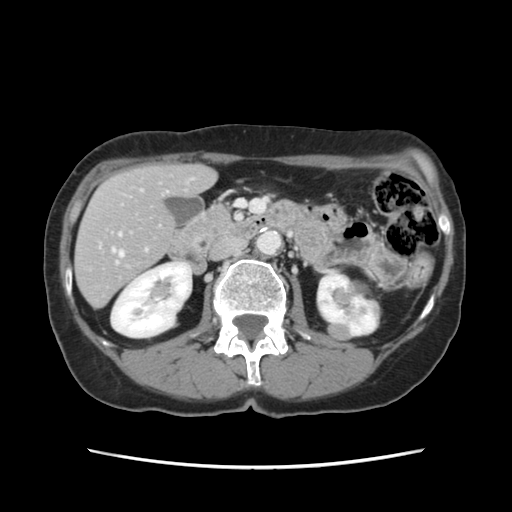 CT image

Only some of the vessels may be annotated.
Hepatic vessel — (112,249,115,251), (118,251,123,256), (145,249,146,251), (119,233,121,235).